512x512, CT slice, Slice 73/121, Image width 487 mm 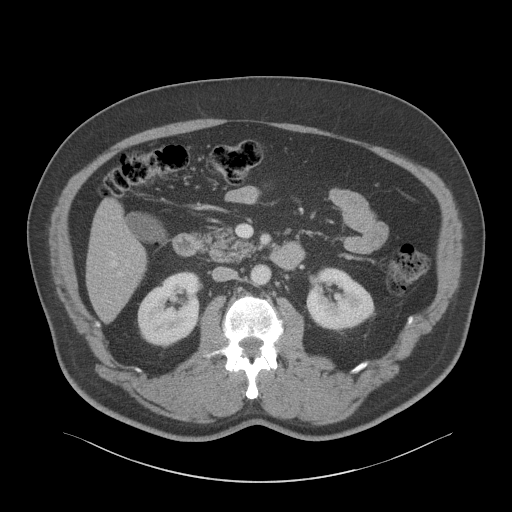

The liver is located at <box>87,202,145,317</box>. 2 kidney regions are located at <box>307,269,372,328</box>, <box>138,273,198,344</box>.